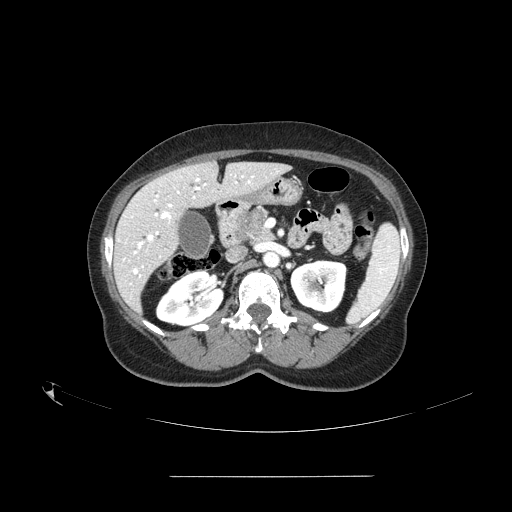

Image size 512x512 | CT image

Annotated regions:
- pancreatic tumor: left=240, top=213, right=260, bottom=235
- pancreas: left=235, top=206, right=273, bottom=240